Slice 381 of 537. Computed tomography.
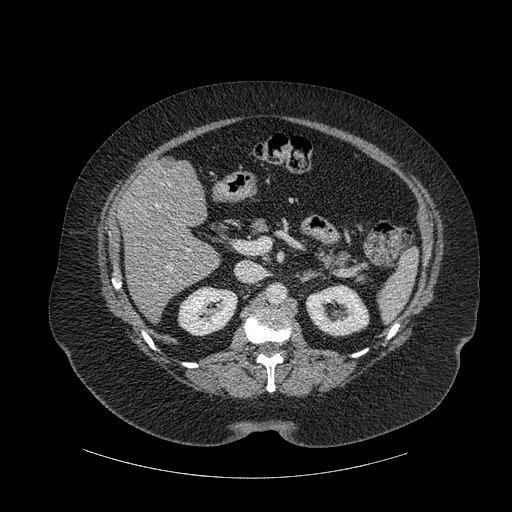
kidney: x1=306 y1=285 x2=368 y2=335, x1=178 y1=287 x2=236 y2=335 | bone: x1=112 y1=279 x2=121 y2=288, x1=352 y1=349 x2=367 y2=357, x1=244 y1=308 x2=291 y2=343, x1=387 y1=324 x2=399 y2=338, x1=257 y1=354 x2=282 y2=391, x1=142 y1=331 x2=155 y2=349, x1=183 y1=363 x2=197 y2=367 | liver: x1=118 y1=158 x2=220 y2=320